Slice 89 of 155, Head, 240x240 px
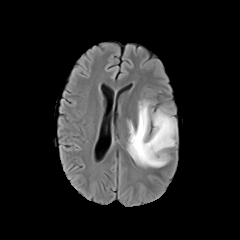
FLAIR MRI.
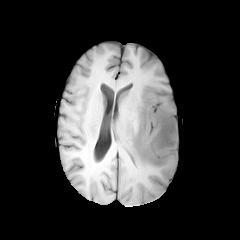
Same slice, T1-weighted magnetic resonance.
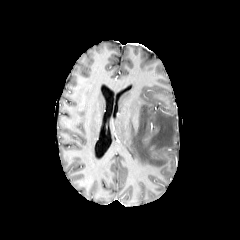
Post-contrast T1-weighted MRI.
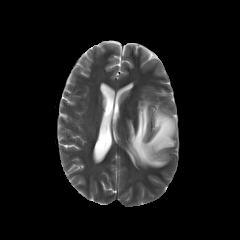
T2-weighted MRI of the same slice.
Segmented structures:
* edema: <box>126,96,178,168</box>